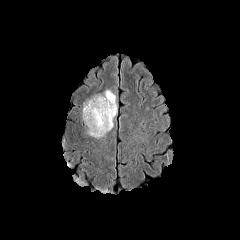
FLAIR MRI.
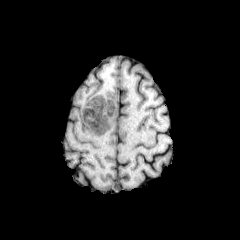
T1-weighted MR.
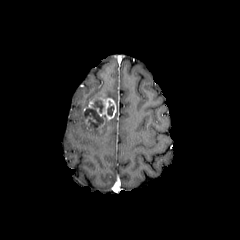
Same slice, post-contrast T1-weighted magnetic resonance.
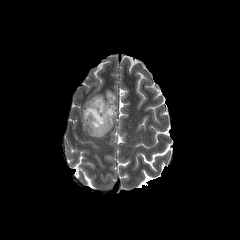
T2-weighted MRI.
Head
non-enhancing tumor core: l=83, t=98, r=108, b=132; l=107, t=104, r=114, b=116 | enhancing tumor: l=97, t=97, r=116, b=120 | edema: l=105, t=90, r=115, b=101; l=87, t=119, r=113, b=137